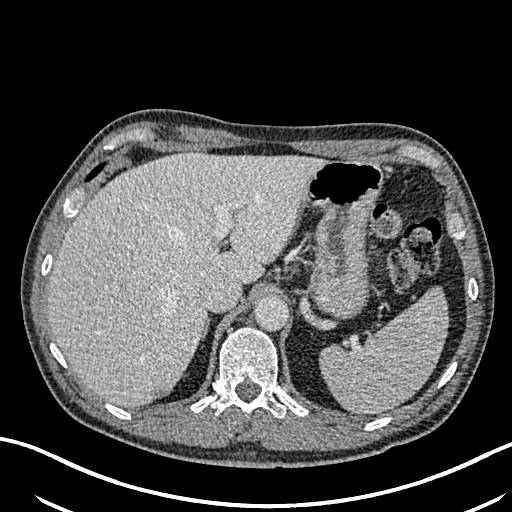
Abdomen, Computed tomography

Liver — {"x1": 48, "y1": 154, "x2": 327, "y2": 407}.
Liver lesion — {"x1": 150, "y1": 386, "x2": 171, "y2": 400}, {"x1": 117, "y1": 279, "x2": 126, "y2": 294}, {"x1": 136, "y1": 180, "x2": 143, "y2": 191}.